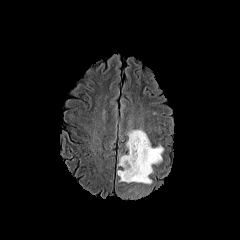
FLAIR MRI.
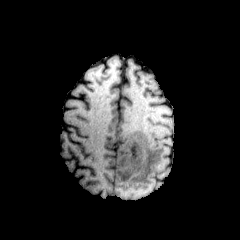
T1-weighted MR of the same slice.
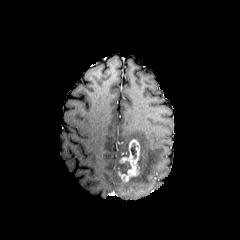
Post-contrast T1-weighted MR image of the same slice.
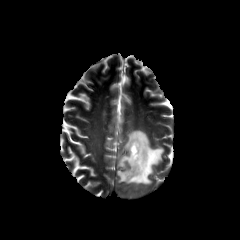
Same slice, T2-weighted magnetic resonance.
Brain
Enhancing tumor at 118,139,140,182.
Edema at 117,129,163,198.
Non-enhancing tumor core at 130,143,136,158.